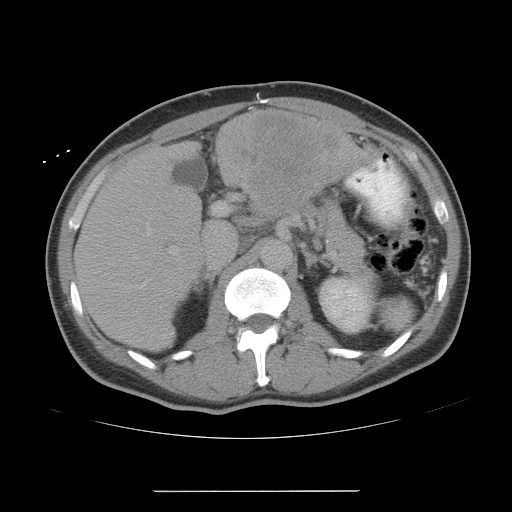
Abdomen, 512x512, CT
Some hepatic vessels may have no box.
liver_tumor:
  - x1=217, y1=111, x2=370, y2=212
hepatic_vessel:
  - x1=147, y1=229, x2=151, y2=235
  - x1=169, y1=246, x2=178, y2=254
  - x1=147, y1=279, x2=150, y2=280
  - x1=133, y1=255, x2=138, y2=263
  - x1=139, y1=283, x2=145, y2=288
  - x1=146, y1=222, x2=148, y2=224